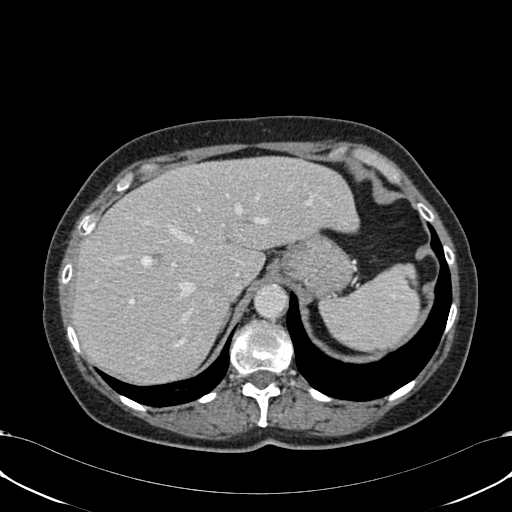

512x512; CT scan slice
Annotated regions:
• liver: bbox=[72, 157, 356, 381]